Slice 67/155. Head. Image width 240 mm.
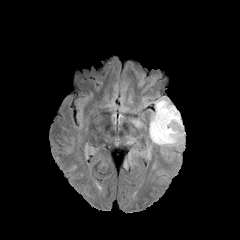
FLAIR MRI.
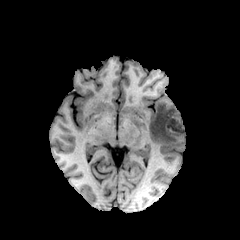
Same slice, T1-weighted MR image.
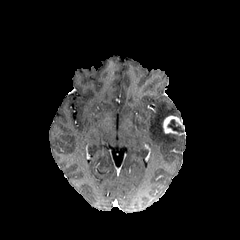
Post-contrast T1-weighted MR of the same slice.
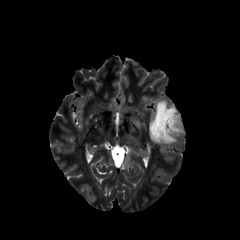
T2-weighted magnetic resonance.
The edema is bounded by box=[149, 99, 180, 144]. The enhancing tumor is at box=[162, 115, 184, 134]. The non-enhancing tumor core is at box=[167, 119, 184, 133].